CT, 512x512, Slice index 499, Liver

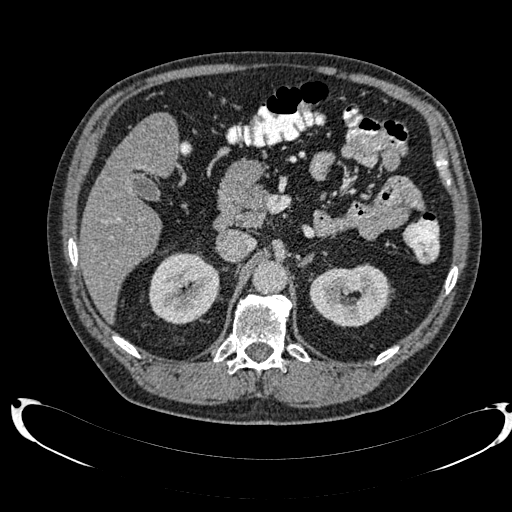
kidney:
  - 310:264:390:326
  - 149:253:219:323
liver:
  - 80:112:178:322
liver_lesion:
  - 150:114:175:135